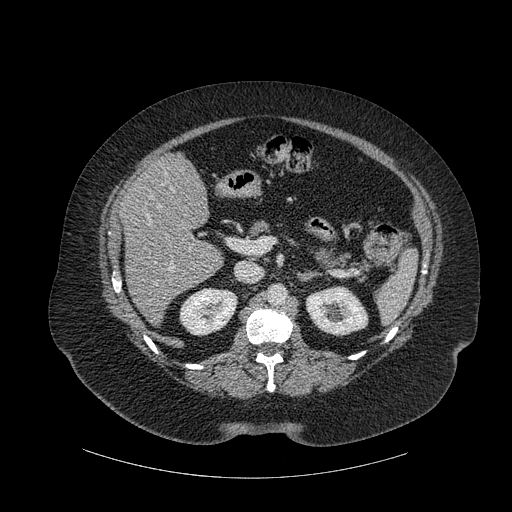 CT scan slice
{
  "bone": [
    "(246, 309, 292, 343)",
    "(112, 278, 121, 292)",
    "(349, 351, 365, 359)",
    "(144, 335, 157, 353)",
    "(186, 364, 202, 369)",
    "(385, 327, 397, 341)",
    "(256, 353, 282, 391)"
  ],
  "liver": [
    "(121, 153, 224, 325)"
  ],
  "kidney": [
    "(306, 287, 367, 334)",
    "(180, 289, 236, 334)"
  ]
}